FLAIR MR image.
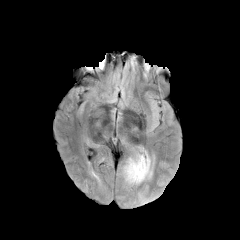
T1-weighted MR.
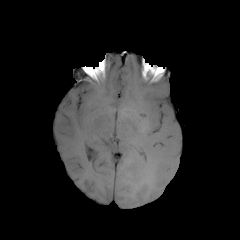
Post-contrast T1-weighted MR.
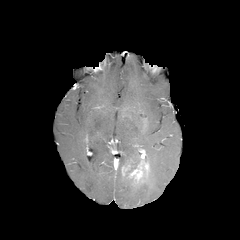
T2-weighted MR image.
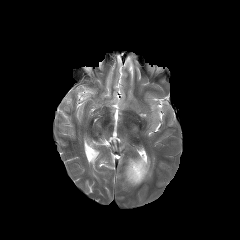
Image size 240x240.
edema: x1=125, y1=155, x2=140, y2=167 | non-enhancing tumor core: x1=126, y1=161, x2=138, y2=175 | enhancing tumor: x1=129, y1=154, x2=148, y2=183; x1=122, y1=165, x2=130, y2=176